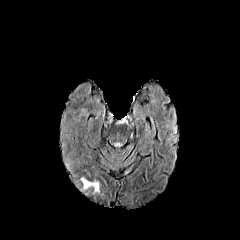
FLAIR MR.
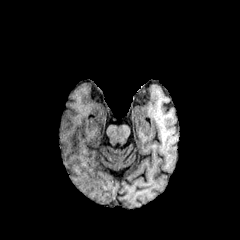
T1-weighted MRI.
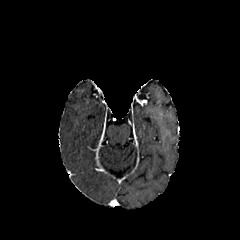
Post-contrast T1-weighted MR of the same slice.
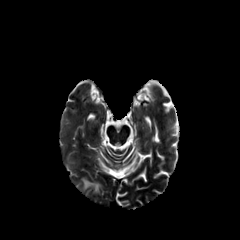
T2-weighted MR image.
Head
Edema — box=[81, 178, 100, 193].